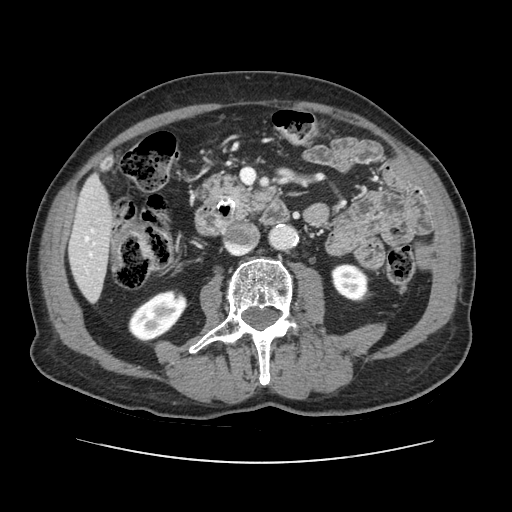 CT. 512x512.

The pancreas lies within <bbox>228, 188, 275, 218</bbox>.